Slice 78 of 155, Brain, Image size 240x240
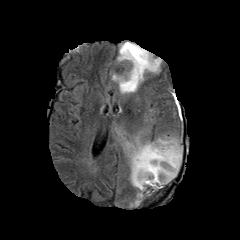
FLAIR MR image.
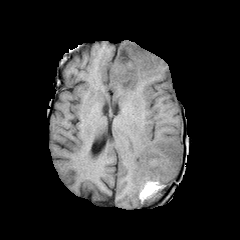
T1-weighted magnetic resonance.
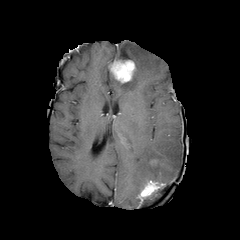
Post-contrast T1-weighted MR of the same slice.
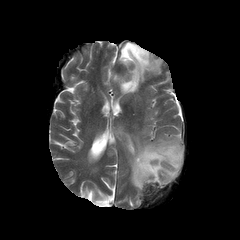
Same slice, T2-weighted MRI.
Enhancing tumor — [x1=113, y1=59, x2=135, y2=83], [x1=139, y1=181, x2=164, y2=197].
Edema — [x1=116, y1=41, x2=161, y2=93], [x1=126, y1=138, x2=182, y2=195].
Non-enhancing tumor core — [x1=120, y1=50, x2=136, y2=69], [x1=111, y1=62, x2=122, y2=72].